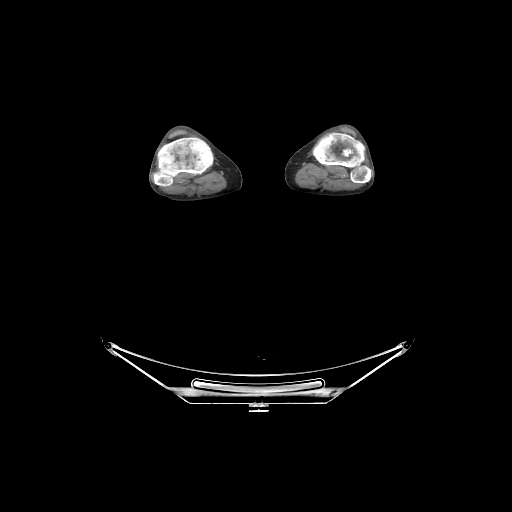

CT image
2 bone regions are located at 313,133,370,182; 154,137,212,185.